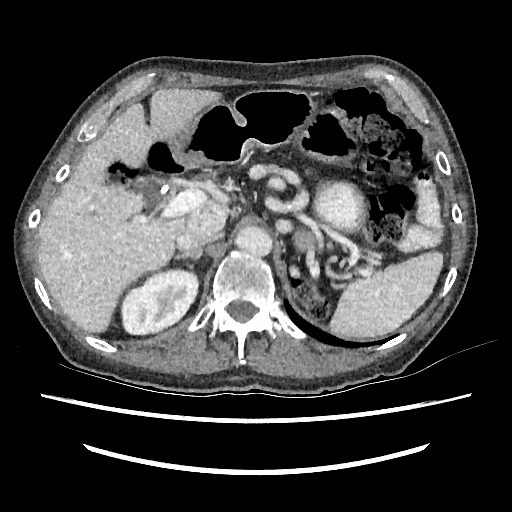 Abdomen; CT image
The liver lies within {"x1": 38, "y1": 89, "x2": 218, "y2": 332}. The kidney lies within {"x1": 122, "y1": 271, "x2": 197, "y2": 334}.